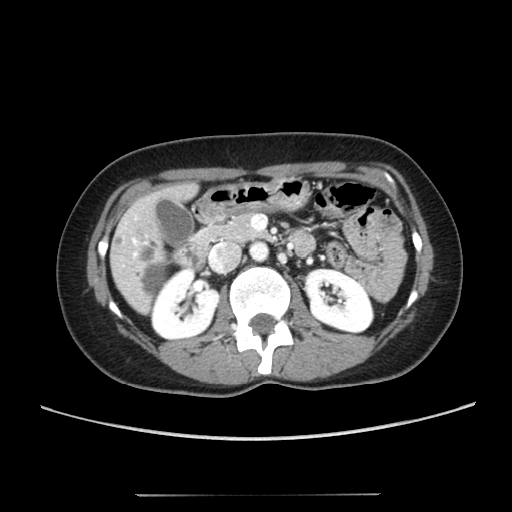 CT slice

Liver at 110,183,199,316.
Kidney at 153,270,218,338; 306,270,371,331.
Liver lesion at 114,235,122,244; 139,258,168,300; 138,246,156,260.